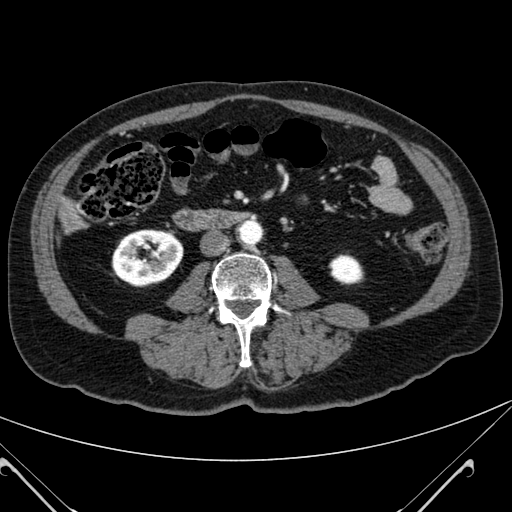 512x512 px | Computed tomography | Abdomen
2 kidney regions appear at region(331, 256, 360, 282); region(113, 230, 182, 285).